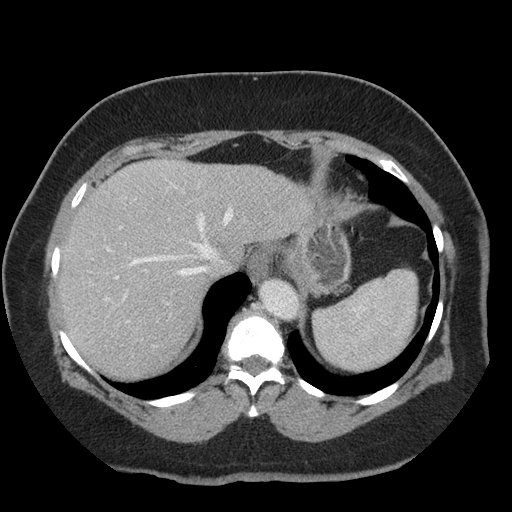

CT scan slice | Image size 512x512 | Abdomen
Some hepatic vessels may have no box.
Hepatic vessel = rect(224, 206, 232, 224); rect(106, 247, 111, 251); rect(115, 276, 118, 278); rect(129, 256, 178, 266); rect(120, 226, 121, 228); rect(180, 268, 204, 275); rect(104, 298, 109, 300); rect(124, 295, 125, 299); rect(126, 290, 126, 293); rect(126, 321, 128, 323); rect(198, 214, 204, 237); rect(190, 241, 213, 258).